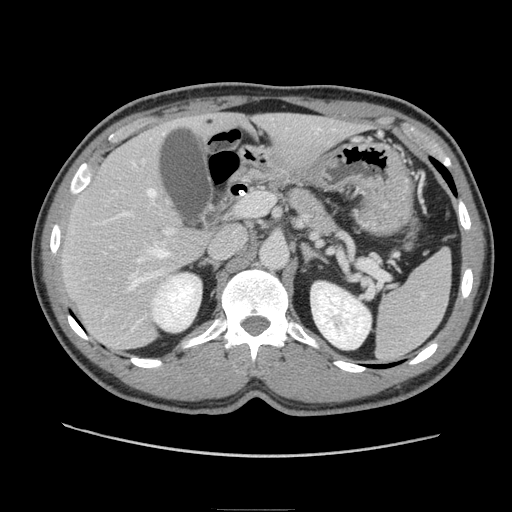 CT image. Pancreas: (284, 186, 344, 236).